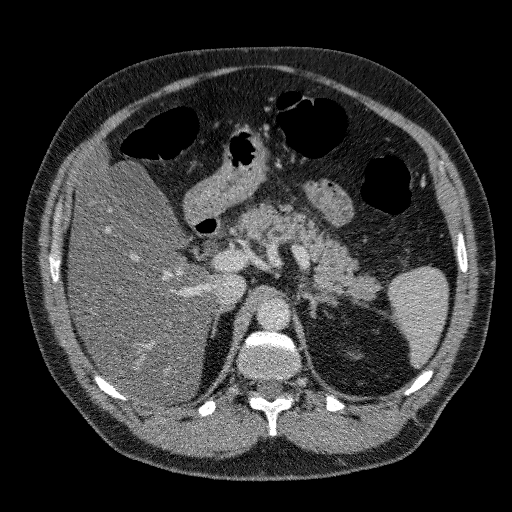

512x512 px, Liver, CT
Liver — <bbox>68, 142, 222, 402</bbox>.